CT, 512x512

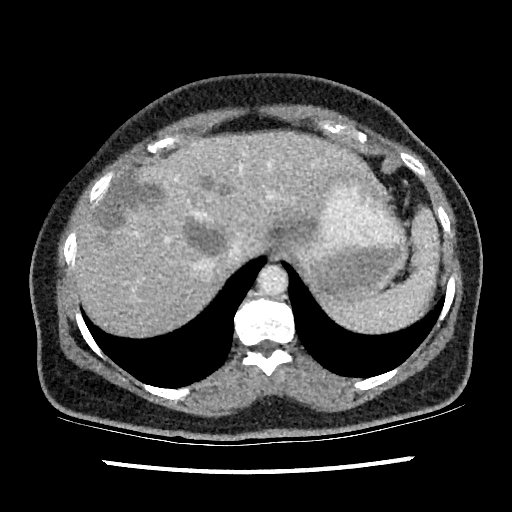

Liver: rect(77, 132, 385, 334).
Focal liver lesion: rect(96, 173, 163, 230); rect(203, 174, 223, 189); rect(185, 222, 227, 253); rect(101, 235, 111, 242).